Head; Field of view 240x240 mm
FLAIR MR image.
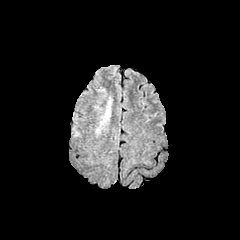
T1-weighted MR image.
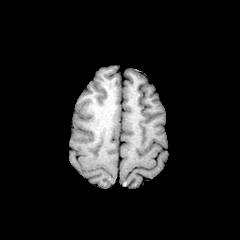
Post-contrast T1-weighted MR image.
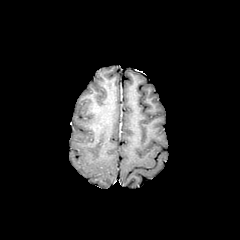
T2-weighted magnetic resonance.
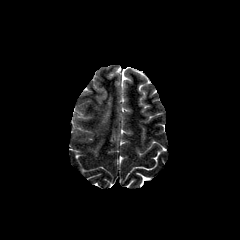
Segmented structures:
• edema: x1=98, y1=109, x2=110, y2=125